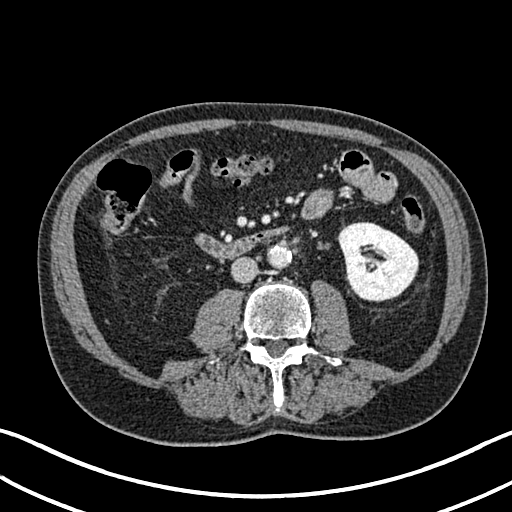
Abdomen. CT slice. The kidney is bounded by region(339, 223, 417, 300).